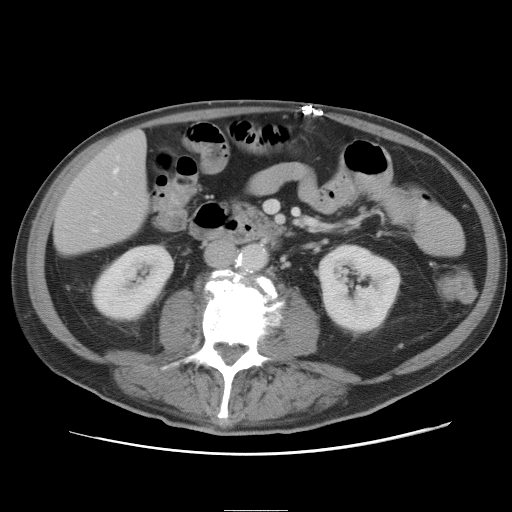 Image size 512x512 | CT slice
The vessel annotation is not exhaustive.
Findings:
- hepatic vessel: x1=114, y1=169, x2=118, y2=172; x1=93, y1=230, x2=95, y2=231; x1=137, y1=131, x2=140, y2=133